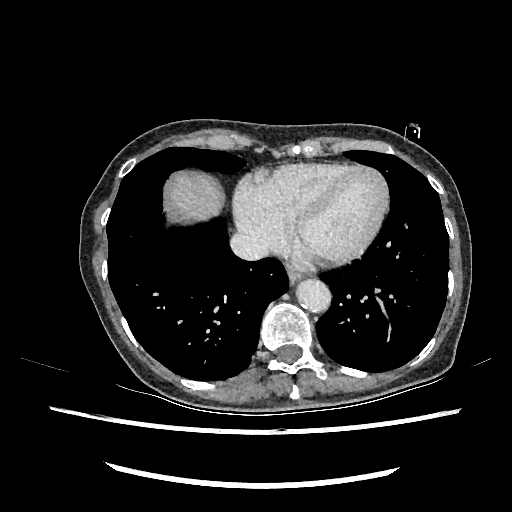

CT slice. liver: (x1=171, y1=174, x2=220, y2=219)